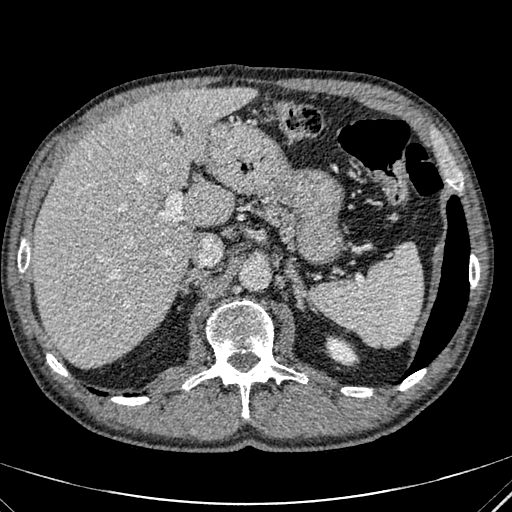 Abdomen; CT scan slice
{"hepatic_lesion": ["160, 93, 174, 106"], "liver": ["34, 87, 256, 366"], "kidney": ["329, 340, 354, 362"]}